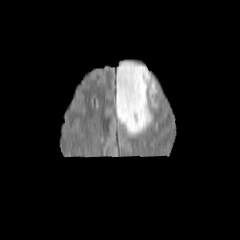
FLAIR magnetic resonance.
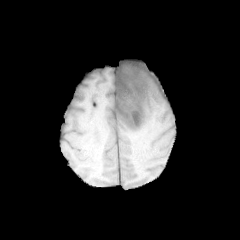
T1-weighted MR of the same slice.
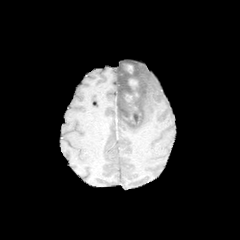
Post-contrast T1-weighted MR of the same slice.
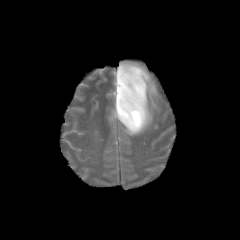
T2-weighted MR of the same slice.
Head. 240x240.
Annotated regions:
- enhancing tumor: box(129, 79, 138, 89)
- edema: box(116, 63, 152, 136); box(152, 82, 157, 95)
- non-enhancing tumor core: box(118, 63, 142, 126)